Computed tomography. 512x512 px. 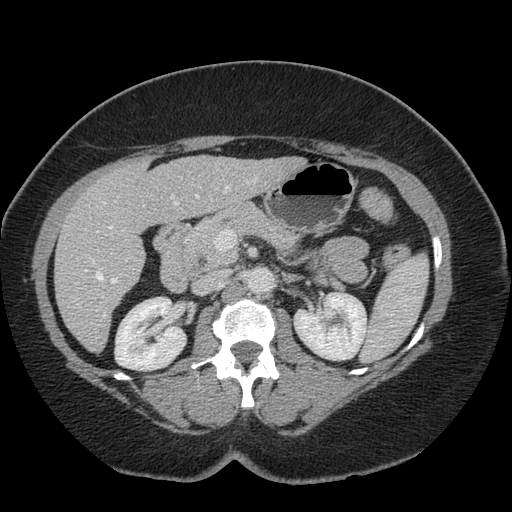
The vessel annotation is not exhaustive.
Hepatic vessel = 108 227 112 228, 253 179 256 182, 125 260 127 261, 174 202 177 204, 115 201 116 202, 246 182 249 184, 196 196 198 197, 224 186 229 192, 92 260 95 264, 172 196 173 199, 103 314 105 317, 112 278 116 282, 96 273 103 280.